Computed tomography 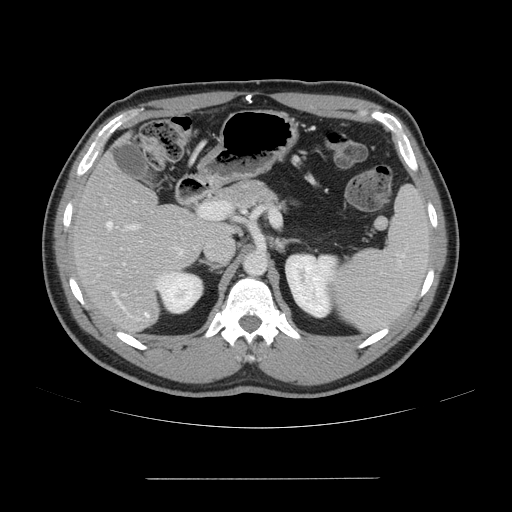
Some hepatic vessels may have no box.
Hepatic vessel — (125,225,138,229), (127,313,131,316), (123,263,124,264), (112,292,124,308), (107,222,113,228).